Liver; CT image
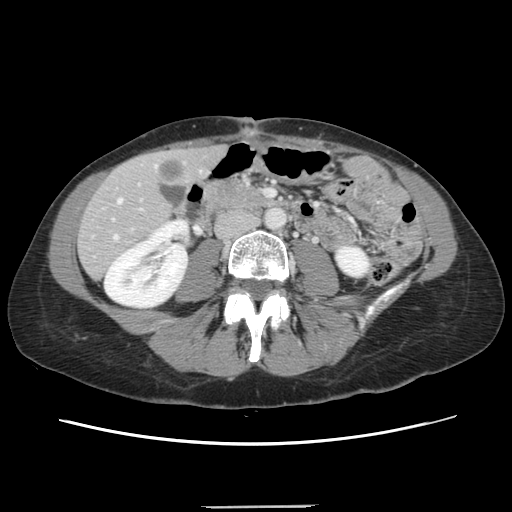
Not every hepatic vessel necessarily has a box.
liver tumor: <bbox>159, 160, 183, 181</bbox> | hepatic vessel: <bbox>117, 198, 121, 203</bbox>, <bbox>113, 235, 117, 238</bbox>